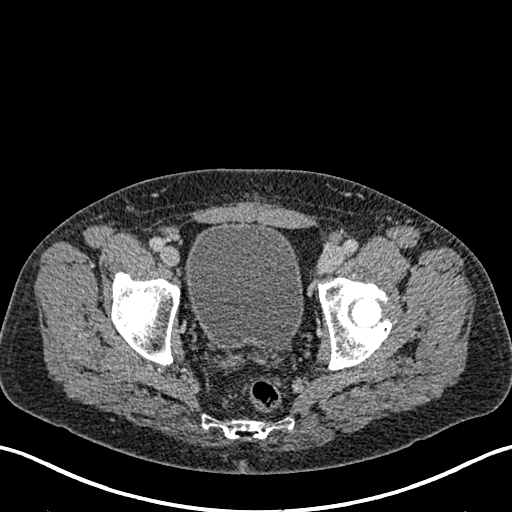
CT scan slice | Lower abdomen

The urinary bladder lies within <bbox>185, 220, 303, 347</bbox>.